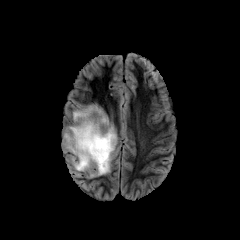
FLAIR MR image.
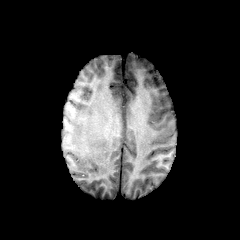
T1-weighted MR.
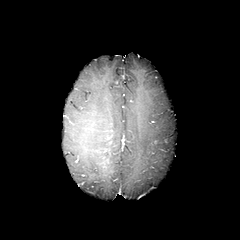
Same slice, post-contrast T1-weighted MR image.
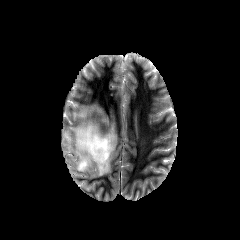
T2-weighted MRI.
Edema — (left=65, top=104, right=117, bottom=176).
Non-enhancing tumor core — (left=80, top=130, right=93, bottom=141).